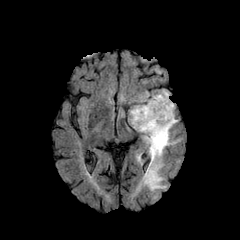
FLAIR MR.
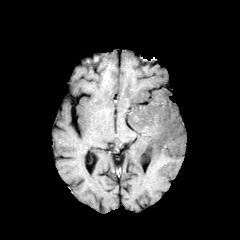
Same slice, T1-weighted MR.
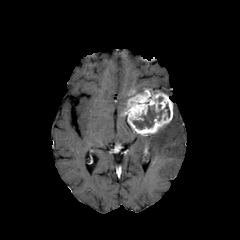
Post-contrast T1-weighted MRI.
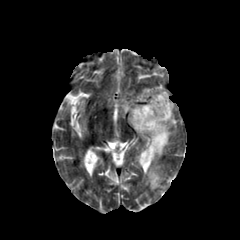
Same slice, T2-weighted MR.
Head
The edema is at (142,114,178,189). The enhancing tumor lies within (122,89,173,135). The non-enhancing tumor core appears at (133,108,156,129).